CT image; 512x512
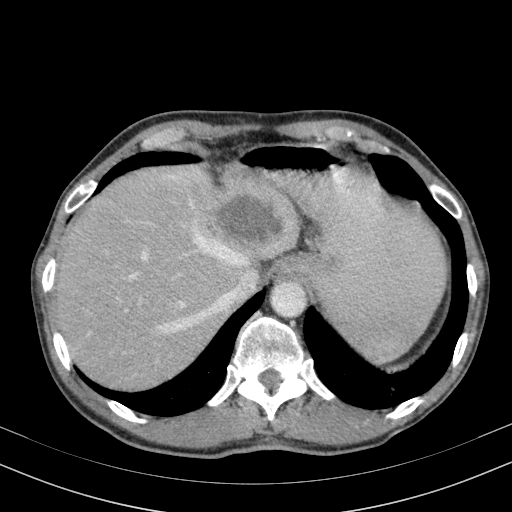
Liver at x1=57, y1=163, x2=298, y2=391.
Focal liver lesion at x1=215, y1=197, x2=282, y2=242.